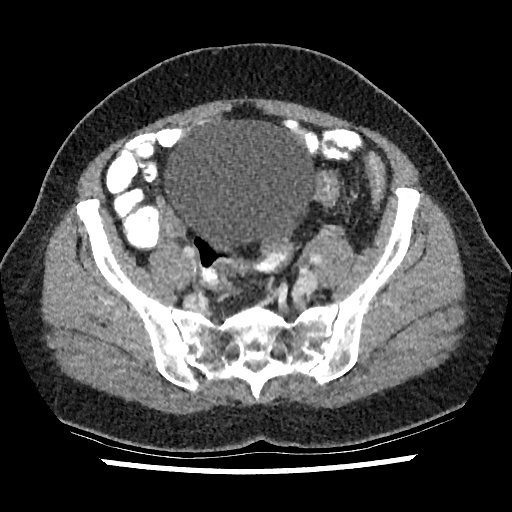 CT, Pelvis

urinary bladder: 164,120,316,257